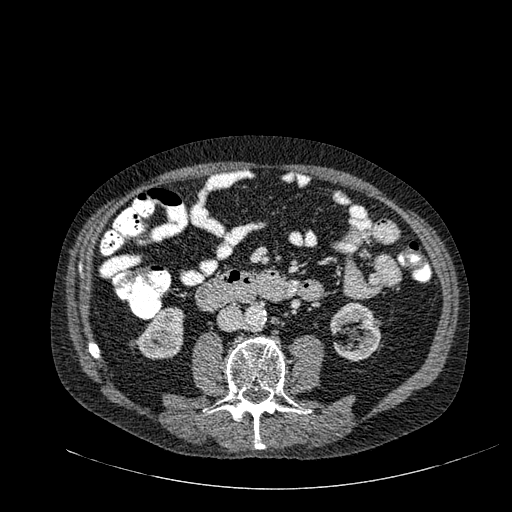
Abdomen, CT scan slice
2 kidney regions are bounded by x1=135, y1=307, x2=184, y2=359; x1=330, y1=303, x2=380, y2=361.